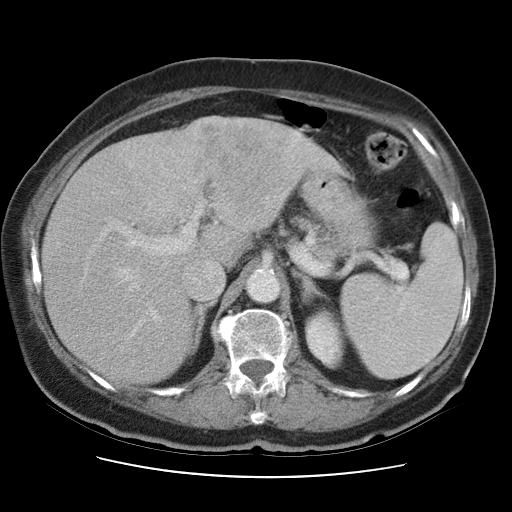
512x512 | CT slice

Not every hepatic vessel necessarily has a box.
Annotated regions:
• liver tumor: (193, 122, 288, 212)
• hepatic vessel: (88, 203, 201, 256), (150, 308, 160, 319), (134, 317, 144, 331), (126, 288, 128, 292), (163, 317, 164, 318), (85, 259, 89, 267), (115, 267, 130, 278)